FLAIR MR image.
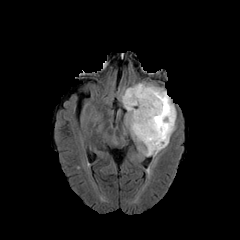
T1-weighted magnetic resonance.
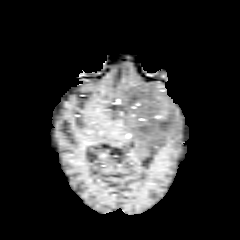
Post-contrast T1-weighted MRI.
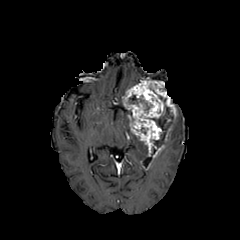
T2-weighted MRI.
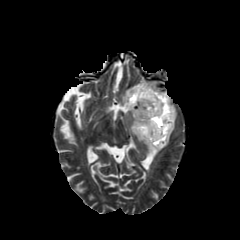
240x240, Brain
<segmentation>
  <edema>rect(123, 110, 148, 157); rect(151, 118, 176, 161); rect(119, 82, 141, 102)</edema>
  <non-enhancing_tumor_core>rect(150, 95, 173, 147); rect(128, 95, 152, 109)</non-enhancing_tumor_core>
  <enhancing_tumor>rect(122, 81, 176, 155); rect(165, 125, 172, 142)</enhancing_tumor>
</segmentation>